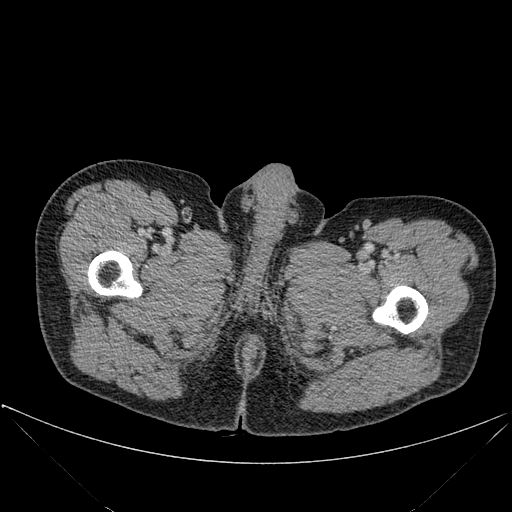 Computed tomography

2 bone regions are located at 88:251:142:297, 373:286:427:333.